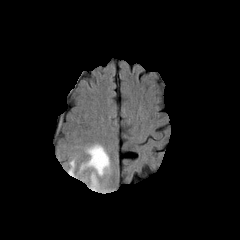
FLAIR MR.
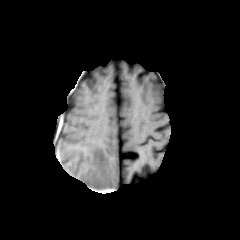
T1-weighted magnetic resonance.
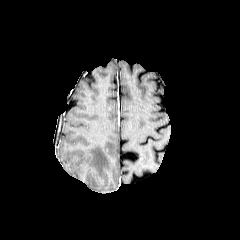
Post-contrast T1-weighted MR image of the same slice.
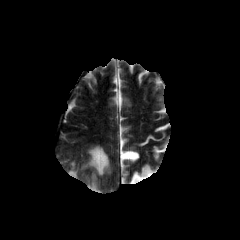
T2-weighted magnetic resonance.
Brain.
The edema appears at 68,144,111,189.